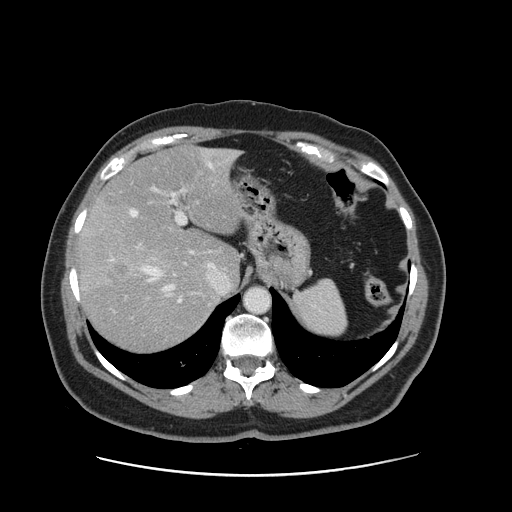

512x512; CT image; Abdomen
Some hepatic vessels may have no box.
<segmentation>
  <hepatic_vessel>{"x1": 168, "y1": 192, "x2": 176, "y2": 202}, {"x1": 181, "y1": 189, "x2": 184, "y2": 191}, {"x1": 176, "y1": 212, "x2": 186, "y2": 224}, {"x1": 208, "y1": 163, "x2": 211, "y2": 166}, {"x1": 144, "y1": 266, "x2": 161, "y2": 281}, {"x1": 165, "y1": 285, "x2": 173, "y2": 295}, {"x1": 137, "y1": 245, "x2": 141, "y2": 248}, {"x1": 178, "y1": 297, "x2": 181, "y2": 301}, {"x1": 190, "y1": 250, "x2": 193, "y2": 252}</hepatic_vessel>
  <liver_tumor>{"x1": 107, "y1": 263, "x2": 130, "y2": 288}</liver_tumor>
</segmentation>